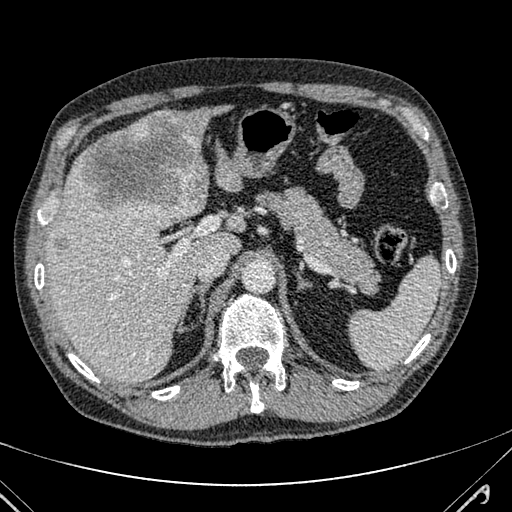

Computed tomography
Liver: {"x1": 106, "y1": 115, "x2": 152, "y2": 138}, {"x1": 153, "y1": 105, "x2": 231, "y2": 154}, {"x1": 215, "y1": 144, "x2": 241, "y2": 190}, {"x1": 227, "y1": 213, "x2": 245, "y2": 230}, {"x1": 47, "y1": 158, "x2": 240, "y2": 381}.
Hepatic lesion: {"x1": 80, "y1": 115, "x2": 207, "y2": 207}, {"x1": 56, "y1": 239, "x2": 67, "y2": 253}.